Brain, 240x240 px
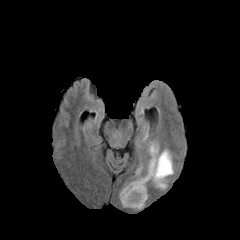
FLAIR MRI.
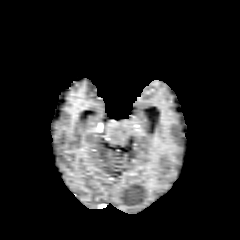
T1-weighted MRI.
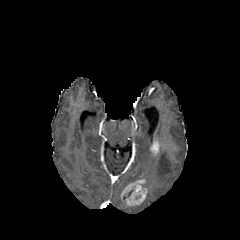
Post-contrast T1-weighted magnetic resonance.
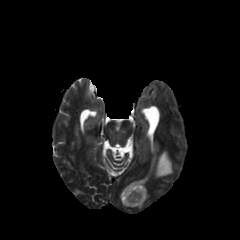
T2-weighted MRI.
2 enhancing tumor regions appear at <bbox>150, 141, 159, 153</bbox>, <bbox>120, 177, 147, 207</bbox>. The edema lies within <bbox>146, 150, 173, 189</bbox>.